CT slice, 512x512 px 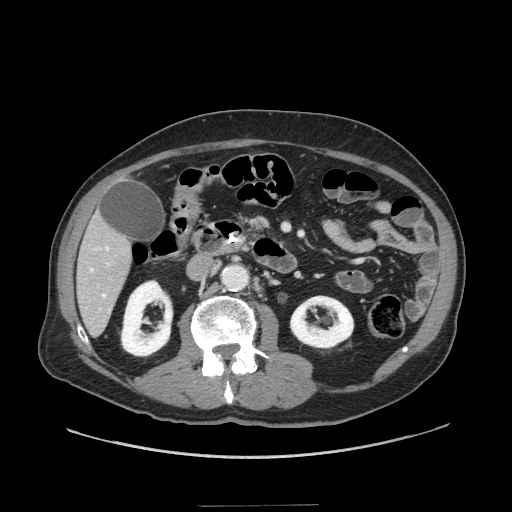

The pancreas is bounded by {"x1": 253, "y1": 218, "x2": 265, "y2": 226}.